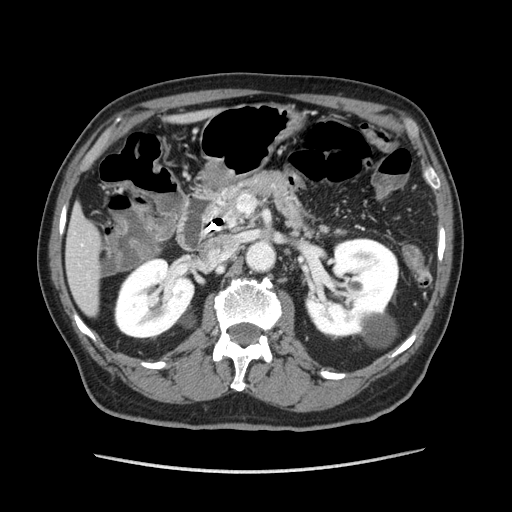

CT slice.
{
  "pancreas": [
    "l=222, t=172, r=312, b=237"
  ]
}